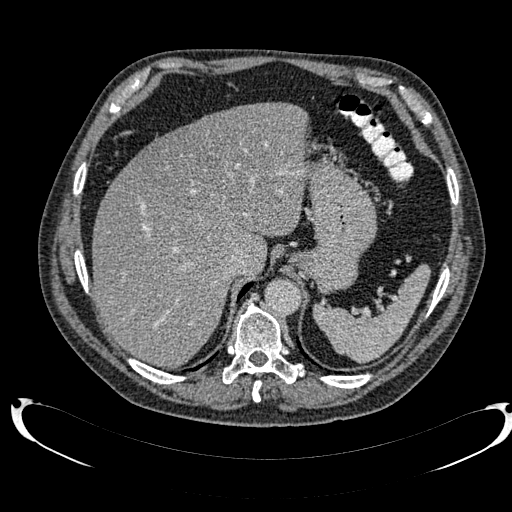
Liver. CT. 512x512.

The hepatic lesion is at region(135, 107, 268, 215). 2 liver regions appear at region(92, 102, 308, 367); region(151, 128, 180, 144).